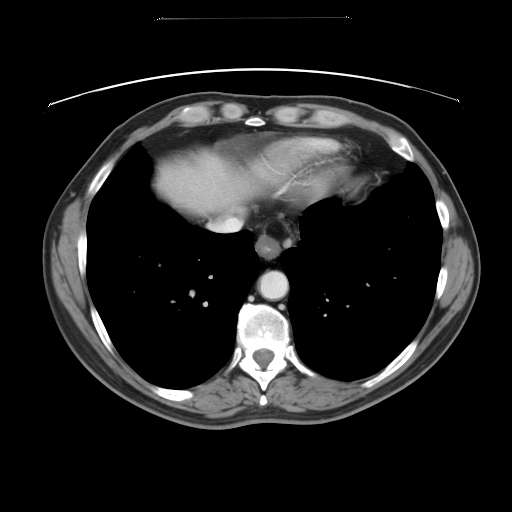
Abdomen. CT scan slice.
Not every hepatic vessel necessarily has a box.
Hepatic vessel — bbox=[212, 218, 240, 230].